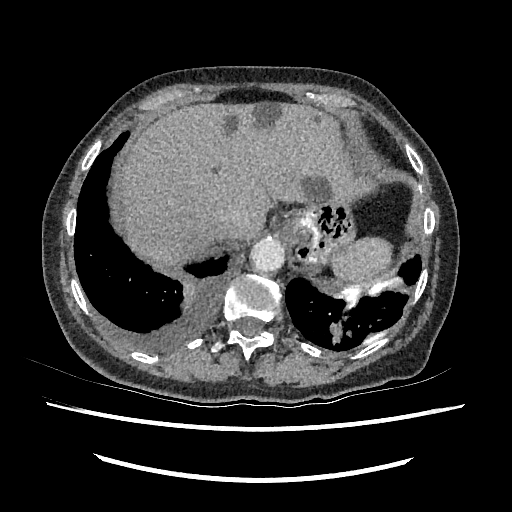 512x512 | CT scan slice
The liver is bounded by box(121, 104, 356, 265). 3 liver lesion regions appear at box(223, 112, 236, 133); box(300, 176, 332, 202); box(252, 104, 280, 127).